CT slice | Image size 512x512

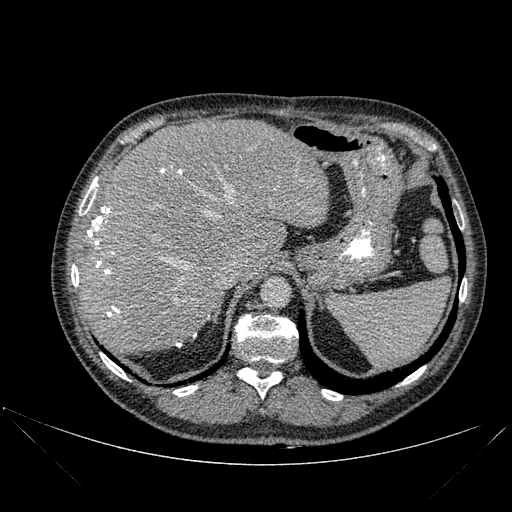

9 bone regions are bounded by region(235, 314, 297, 362); region(100, 353, 129, 380); region(81, 179, 97, 213); region(322, 389, 342, 400); region(459, 283, 466, 301); region(173, 386, 197, 396); region(401, 366, 425, 384); region(71, 264, 78, 286); region(238, 368, 281, 398). 3 lung regions are located at region(298, 300, 457, 394); region(436, 177, 465, 279); region(197, 356, 225, 378). The liver appears at region(79, 119, 329, 353).